Computed tomography, Liver

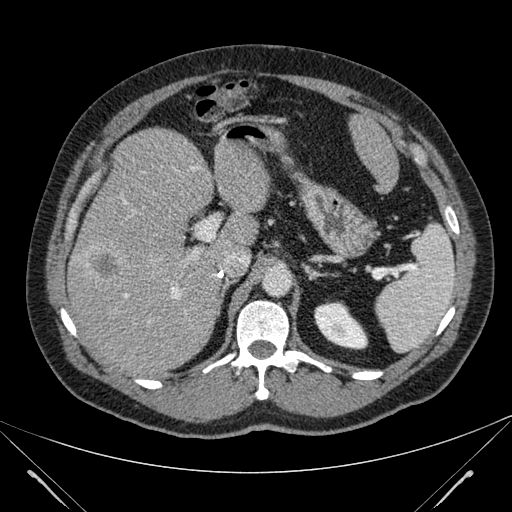

Liver lesion at x1=89, y1=251, x2=120, y2=278.
Kidney at x1=315, y1=303, x2=366, y2=348.
Liver at x1=349, y1=114, x2=398, y2=192; x1=57, y1=128, x2=269, y2=380.